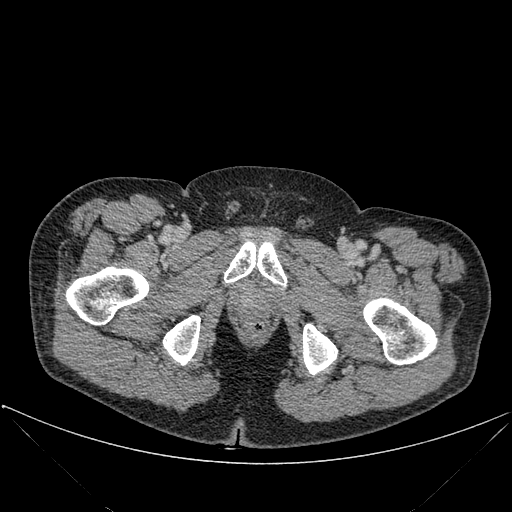

512x512 px, Computed tomography
{"bone": ["x1=303 y1=324 x2=337 y2=374", "x1=66 y1=267 x2=148 y2=324", "x1=363 y1=298 x2=436 y2=364", "x1=163 y1=315 x2=200 y2=364", "x1=224 y1=241 x2=286 y2=285"]}